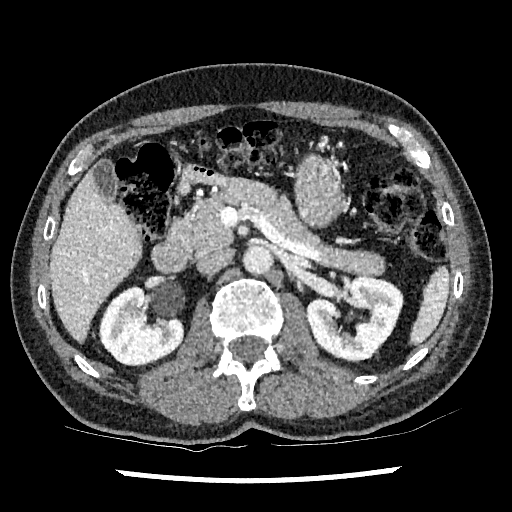

CT slice
kidney:
  - box=[308, 277, 401, 359]
  - box=[322, 286, 333, 295]
  - box=[100, 288, 182, 364]
liver:
  - box=[50, 167, 141, 342]